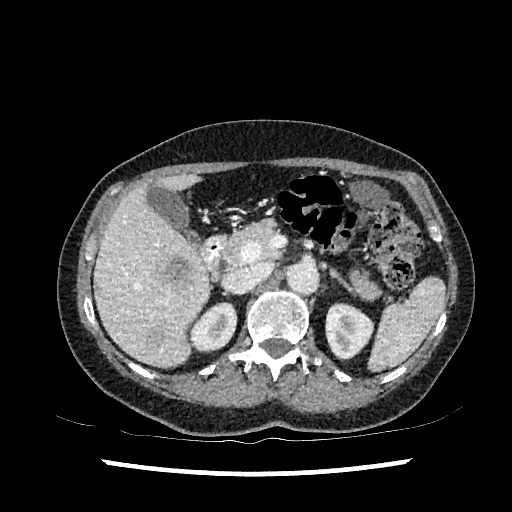

Image size 512x512 | CT scan slice
Hepatic lesion = box(148, 326, 165, 350); box(163, 257, 192, 289).
Liver = box(156, 174, 197, 189); box(94, 183, 207, 366).
Kidney = box(326, 305, 372, 358); box(192, 304, 236, 349).